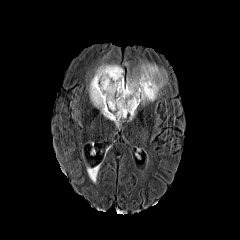
FLAIR MRI.
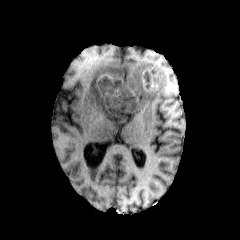
T1-weighted MRI.
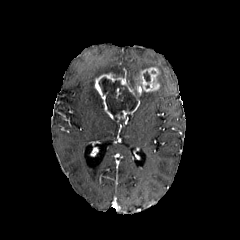
Post-contrast T1-weighted magnetic resonance.
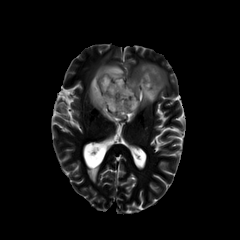
Same slice, T2-weighted MR.
240x240 px
non-enhancing tumor core: x1=142 y1=72 x2=150 y2=81, x1=98 y1=77 x2=137 y2=121 | enhancing tumor: x1=94 y1=67 x2=160 y2=124 | edema: x1=87 y1=61 x2=124 y2=119, x1=125 y1=61 x2=169 y2=108